FLAIR MRI.
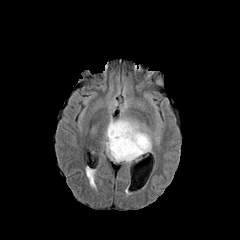
T1-weighted MR image.
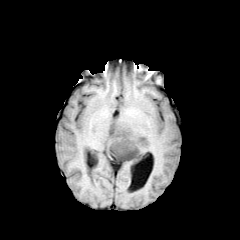
Post-contrast T1-weighted MR.
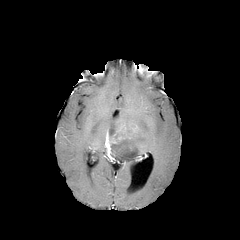
T2-weighted magnetic resonance.
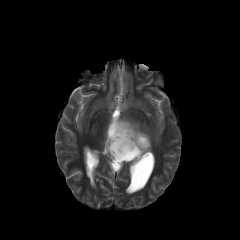
240x240, Head
The non-enhancing tumor core lies within 111 137 146 159. 2 enhancing tumor regions appear at 110 132 138 145, 136 142 147 153. 2 edema regions appear at 117 86 127 96, 102 98 153 165.